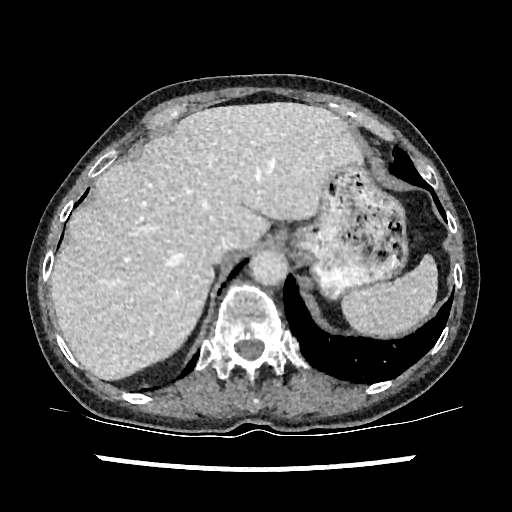
Computed tomography
liver:
  - x1=52, y1=103, x2=361, y2=377